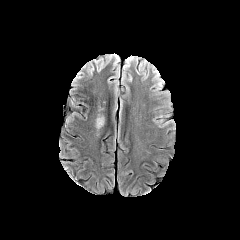
FLAIR MR.
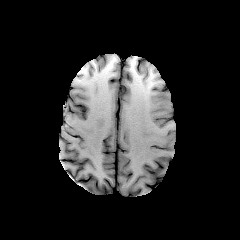
T1-weighted MRI.
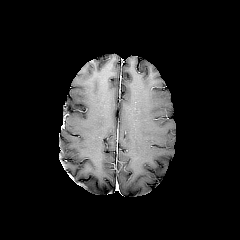
Post-contrast T1-weighted MR of the same slice.
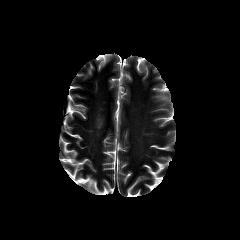
T2-weighted MR image of the same slice.
240x240
Edema: region(96, 118, 102, 128).